FLAIR magnetic resonance.
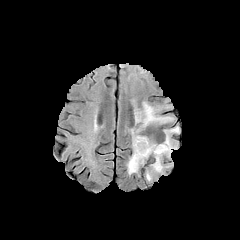
T1-weighted MR.
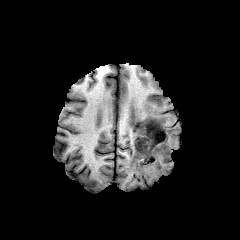
Post-contrast T1-weighted MR image.
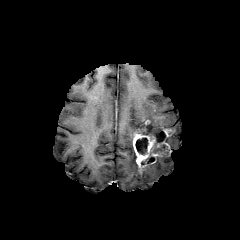
T2-weighted MR image.
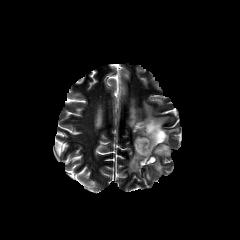
Image size 240x240
Edema = left=126, top=146, right=143, bottom=174; left=134, top=102, right=172, bottom=126; left=144, top=127, right=179, bottom=172.
Enhancing tumor = left=133, top=134, right=155, bottom=166.
Non-enhancing tumor core = left=139, top=120, right=167, bottom=155; left=136, top=137, right=148, bottom=154; left=138, top=152, right=157, bottom=167.